Field of view 469x469 mm. Abdomen. CT scan slice.

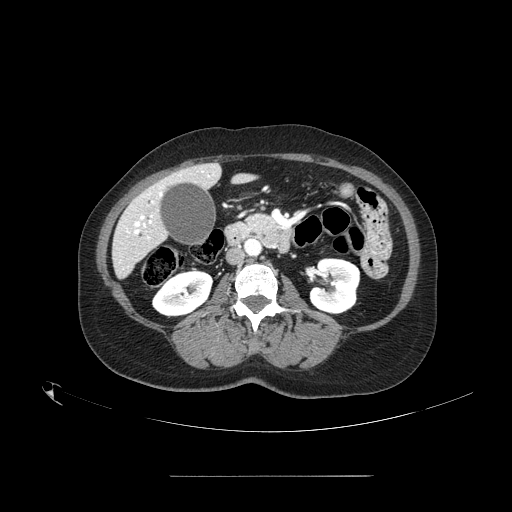

{"pancreas": ["<box>242,214,280,247</box>"]}